Field of view 381x381 mm | CT image 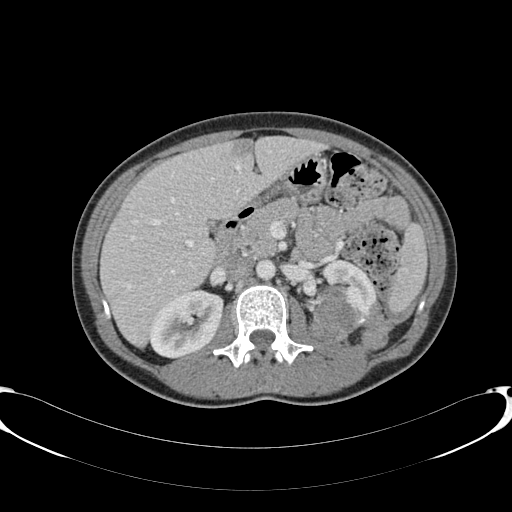 Kidney: [x1=310, y1=259, x2=375, y2=349], [x1=150, y1=291, x2=222, y2=357].
Liver: [x1=102, y1=137, x2=328, y2=346].
Hepatic lesion: [x1=233, y1=140, x2=251, y2=154].